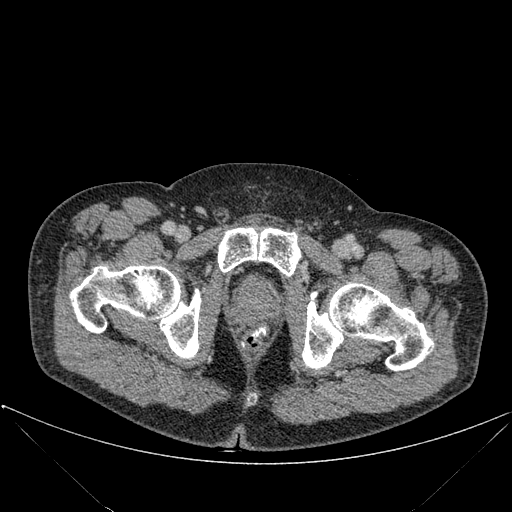 CT, 512x512
<segmentation>
  <bone>box(70, 266, 200, 358); box(218, 228, 300, 275); box(302, 283, 433, 370)</bone>
</segmentation>